CT scan slice | Image size 512x512 | Abdomen

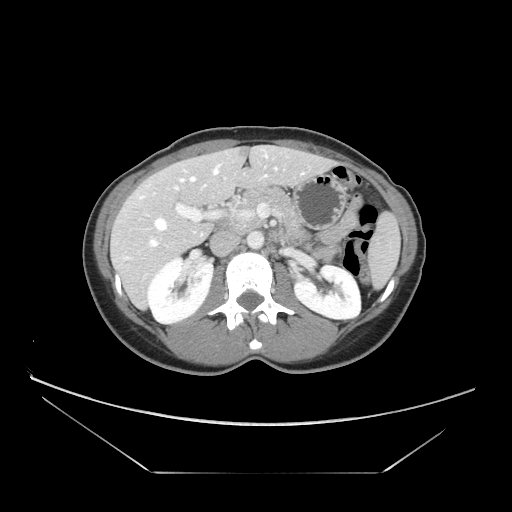 pancreas: [227, 186, 316, 249]